FLAIR MRI.
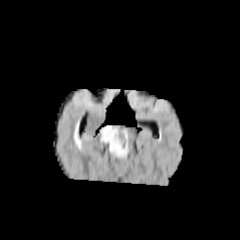
T1-weighted MRI.
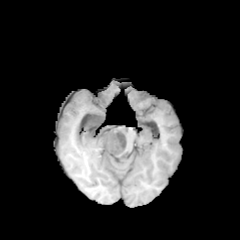
Post-contrast T1-weighted MRI.
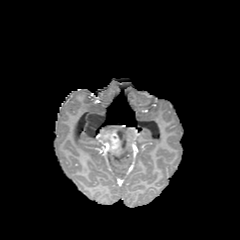
T2-weighted magnetic resonance.
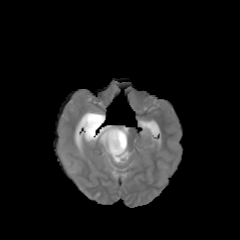
Head
The enhancing tumor is at 98,127,122,155. 3 edema regions appear at 101,142,128,160; 114,124,128,134; 78,118,85,138. 2 non-enhancing tumor core regions are located at 84,110,105,142; 102,125,130,150.